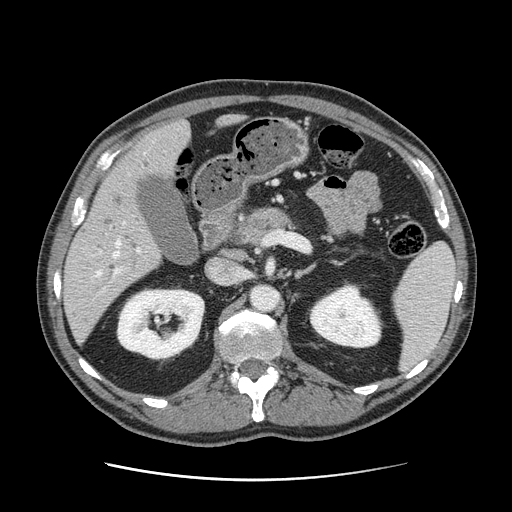

CT
<segmentation>
  <pancreas>x1=242, y1=208, x2=296, y2=243</pancreas>
  <pancreatic_tumor>x1=238, y1=217, x2=261, y2=239</pancreatic_tumor>
</segmentation>